Brain. Slice 102 of 155. Image size 240x240. Field of view 240 mm wide, 1.00 mm slice spacing.
FLAIR MRI.
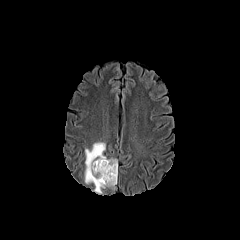
T1-weighted magnetic resonance.
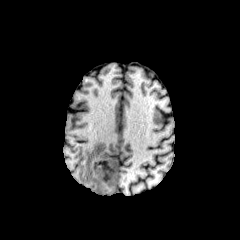
Post-contrast T1-weighted MR image.
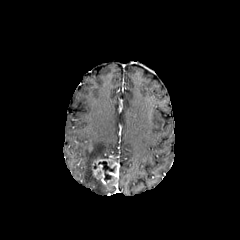
T2-weighted MRI.
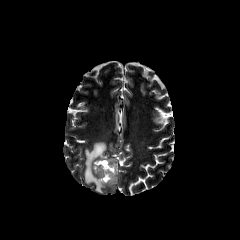
Non-enhancing tumor core — l=98, t=161, r=114, b=187.
Enhancing tumor — l=107, t=167, r=117, b=185; l=92, t=158, r=117, b=184.
Edema — l=84, t=141, r=107, b=192.